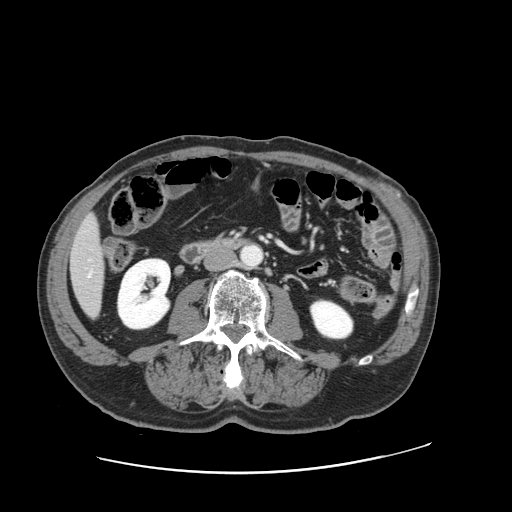 Abdomen | Computed tomography

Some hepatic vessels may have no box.
hepatic vessel: box=[89, 273, 90, 276]